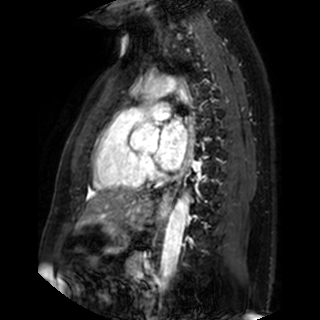

MRI slice | Cardiac
Left atrium = 155, 119, 186, 170.